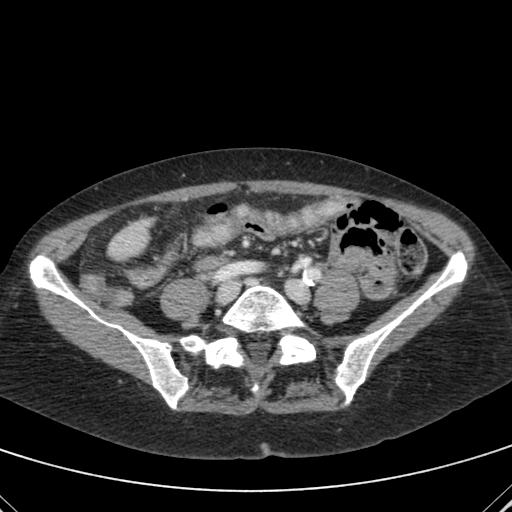 CT scan slice. Liver. {"liver": ["110:220:149:257"]}